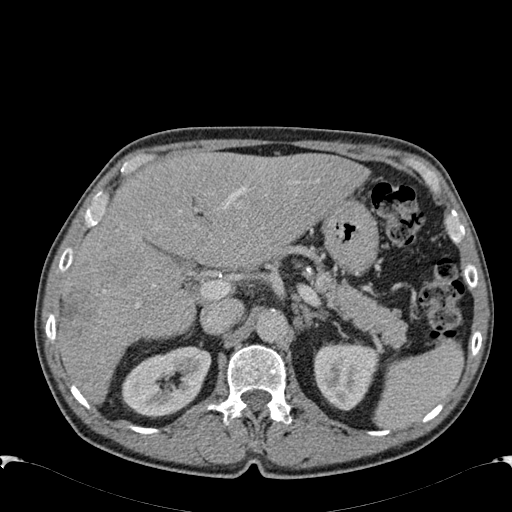 512x512, CT slice

<segmentation>
  <focal_liver_lesion>(x1=62, y1=291, x2=90, y2=337)</focal_liver_lesion>
  <kidney>(x1=122, y1=347, x2=210, y2=415), (x1=315, y1=345, x2=378, y2=409)</kidney>
  <liver>(x1=59, y1=152, x2=368, y2=404)</liver>
</segmentation>